Field of view 420x420 mm, CT slice
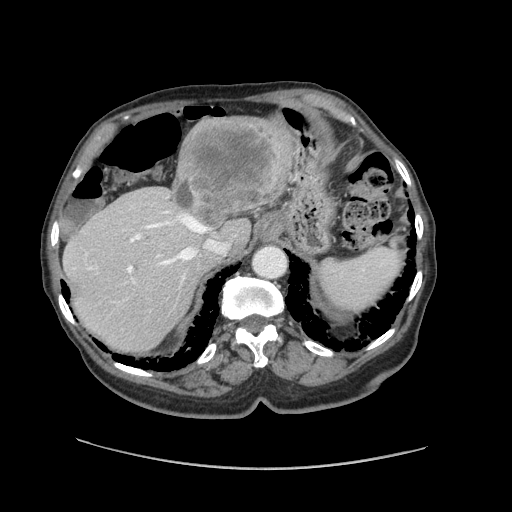

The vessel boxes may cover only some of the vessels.
4 hepatic vessel regions appear at box(204, 239, 229, 253); box(159, 247, 197, 265); box(130, 235, 140, 241); box(145, 214, 209, 233). The liver tumor appears at box(177, 116, 295, 225).